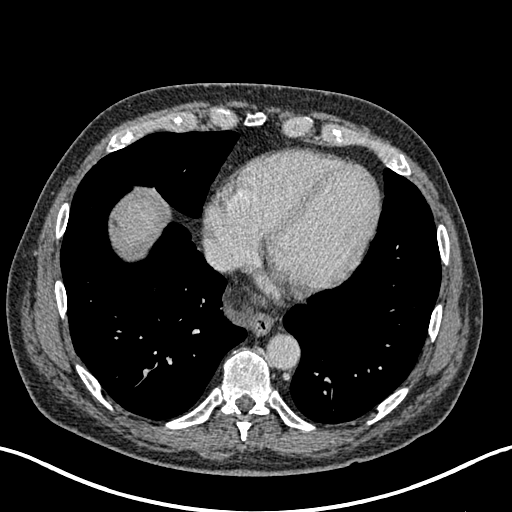

CT image
<segmentation>
  <liver>111, 191, 169, 260</liver>
</segmentation>